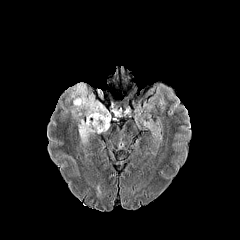
FLAIR MR.
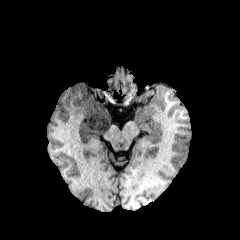
T1-weighted MR image of the same slice.
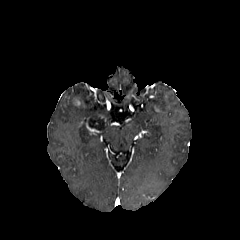
Post-contrast T1-weighted MR image.
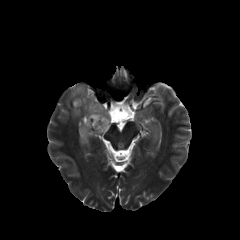
T2-weighted MR.
Head.
non-enhancing_tumor_core:
  - [87,110,110,132]
edema:
  - [78,123,90,149]
  - [68,84,107,124]
enhancing_tumor:
  - [86,122,101,133]